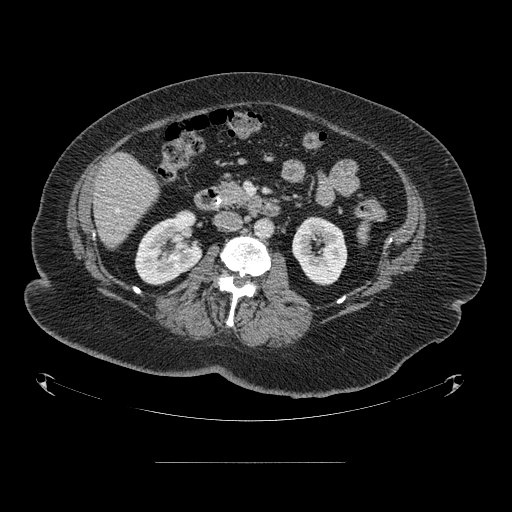
Abdomen; CT scan slice
The pancreas lies within <box>217,180,259,206</box>.